Slice 319/836; Field of view 348 mm wide, 0.80 mm slice spacing; 512x512; Computed tomography

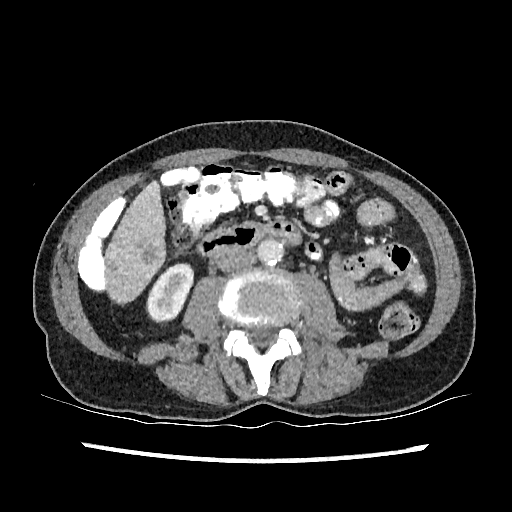 <segmentation>
  <kidney>(left=148, top=264, right=192, bottom=320)</kidney>
  <liver>(left=105, top=181, right=165, bottom=302)</liver>
  <focal_liver_lesion>(left=110, top=263, right=116, bottom=271), (left=141, top=244, right=157, bottom=264)</focal_liver_lesion>
</segmentation>